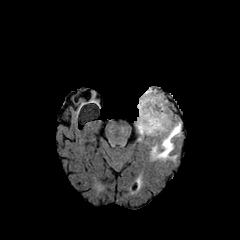
FLAIR MRI.
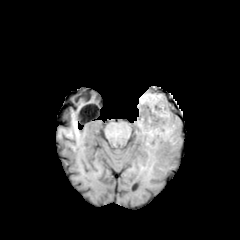
T1-weighted MR image.
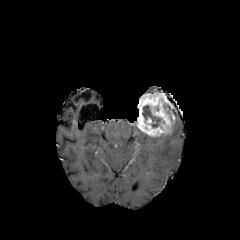
Same slice, post-contrast T1-weighted magnetic resonance.
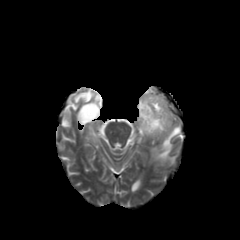
Same slice, T2-weighted magnetic resonance.
Brain
Non-enhancing tumor core = (142,105,160,127).
Edema = (137,128,144,142), (150,121,181,162).
Enhancing tumor = (137,91,176,136).